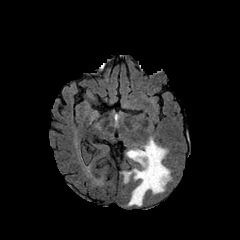
FLAIR MR image.
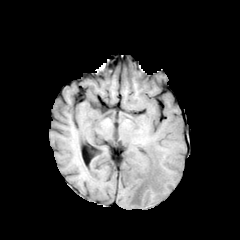
T1-weighted MR.
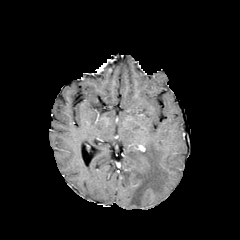
Post-contrast T1-weighted MRI.
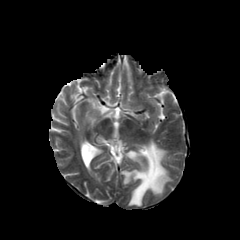
T2-weighted magnetic resonance.
Head, 240x240
Annotated regions:
• edema: 121:138:170:206